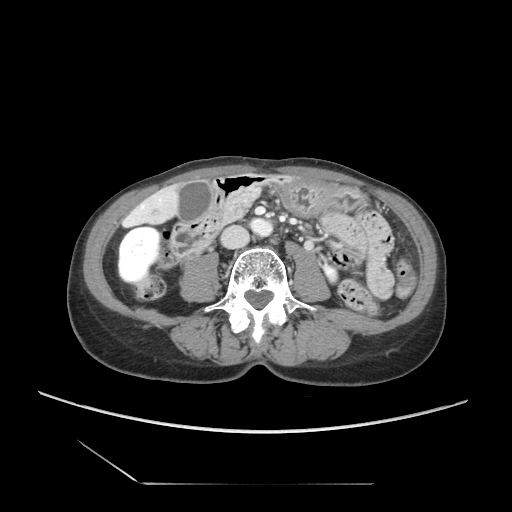
Computed tomography
Findings:
- pancreas: (226, 190, 258, 221)